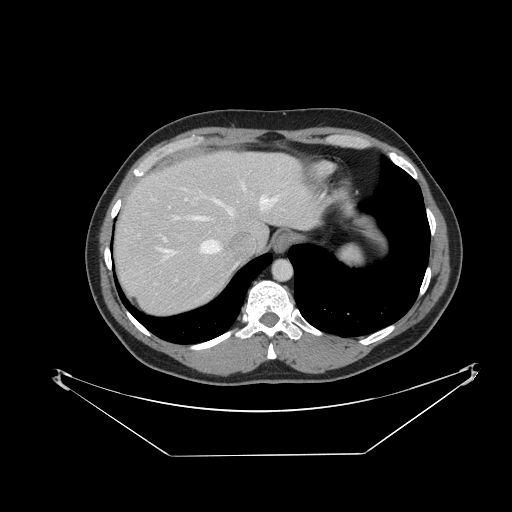
CT scan slice, 512x512
The spleen is at bbox=[339, 245, 361, 265].